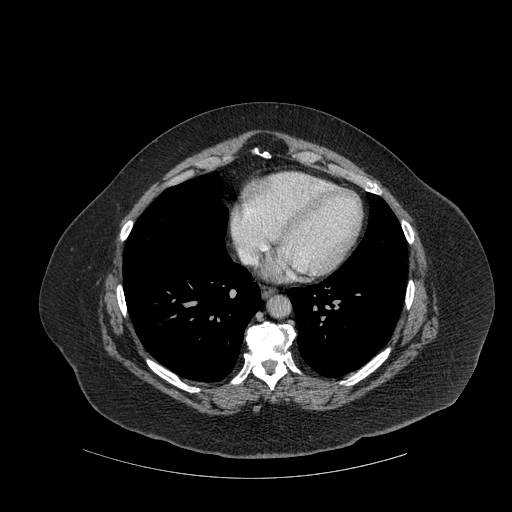

CT | Image size 512x512
Lung — box(288, 193, 406, 377); box(123, 172, 260, 381).
Bone — box(405, 281, 414, 308); box(117, 285, 126, 315); box(231, 322, 299, 389); box(147, 360, 199, 392); box(340, 348, 389, 385); box(402, 221, 413, 243); box(120, 221, 132, 240).